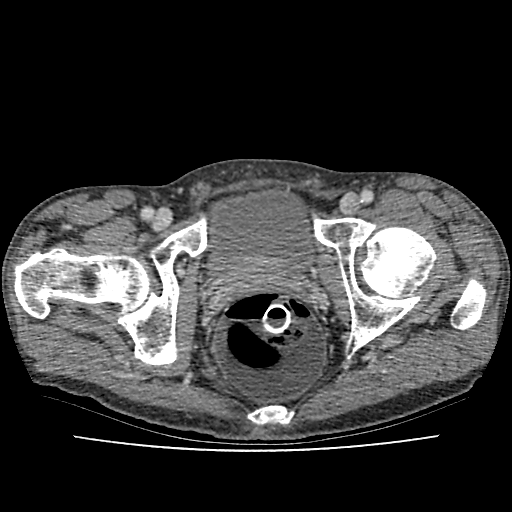

CT | Lower abdomen | Image size 512x512
Urinary bladder: 198:187:315:281.